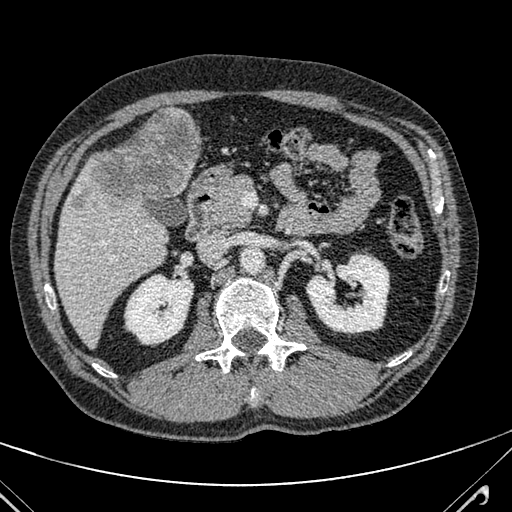

Abdomen; CT image
* liver: <bbox>174, 162, 194, 193</bbox>, <bbox>55, 158, 167, 346</bbox>
* liver lesion: <bbox>72, 110, 196, 207</bbox>